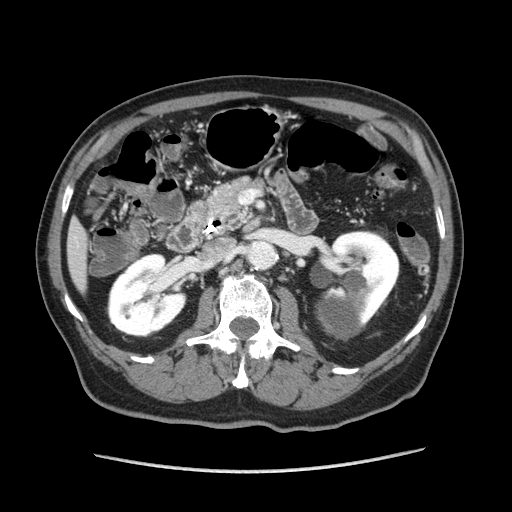 CT scan slice.
Annotated regions:
- pancreas: [208,177,262,227]